240x240 px, Slice 69/155, Brain
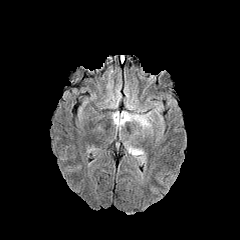
FLAIR MRI.
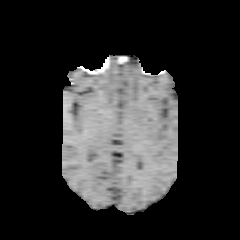
T1-weighted MR of the same slice.
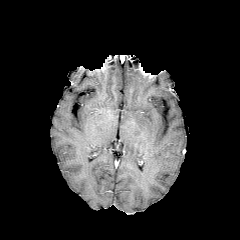
Same slice, post-contrast T1-weighted MR image.
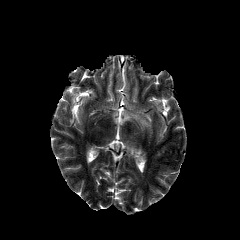
Same slice, T2-weighted magnetic resonance.
3 edema regions appear at region(109, 83, 163, 134); region(123, 141, 146, 164); region(104, 81, 121, 108).